CT scan slice, Slice 26/48
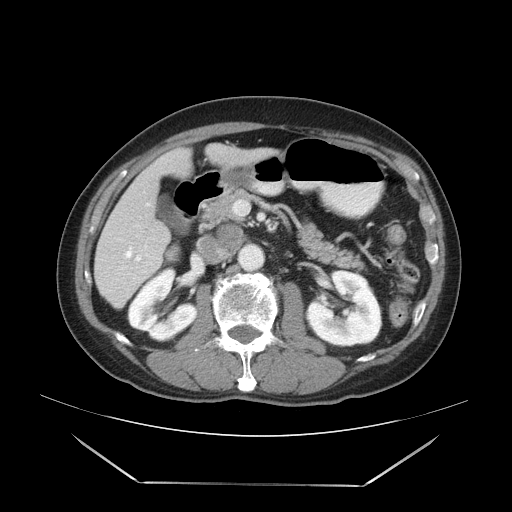
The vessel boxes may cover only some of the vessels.
hepatic vessel: bbox=[124, 267, 126, 268]; bbox=[135, 256, 141, 260]